CT.
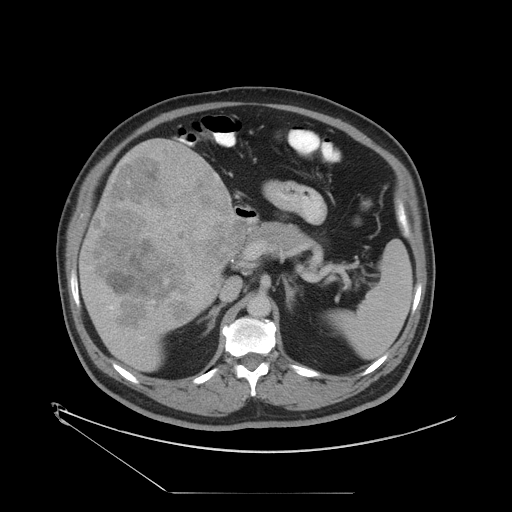
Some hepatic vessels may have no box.
liver_tumor:
  - box(82, 149, 246, 335)
hepatic_vessel:
  - box(113, 329, 116, 331)
  - box(191, 302, 196, 303)
  - box(138, 336, 144, 339)
  - box(201, 300, 203, 302)
  - box(105, 289, 116, 311)
  - box(196, 285, 200, 287)
  - box(189, 289, 193, 295)
  - box(98, 284, 104, 287)